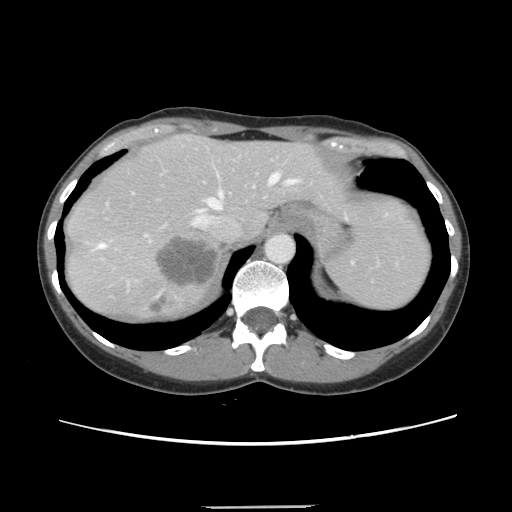 Abdomen, CT scan slice
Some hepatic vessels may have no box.
Liver tumor — {"x1": 156, "y1": 238, "x2": 217, "y2": 286}.
Hepatic vessel — {"x1": 286, "y1": 179, "x2": 297, "y2": 183}, {"x1": 93, "y1": 243, "x2": 105, "y2": 249}, {"x1": 268, "y1": 172, "x2": 278, "y2": 183}, {"x1": 197, "y1": 209, "x2": 203, "y2": 212}, {"x1": 192, "y1": 219, "x2": 197, "y2": 224}, {"x1": 207, "y1": 191, "x2": 222, "y2": 209}, {"x1": 145, "y1": 235, "x2": 149, "y2": 241}.